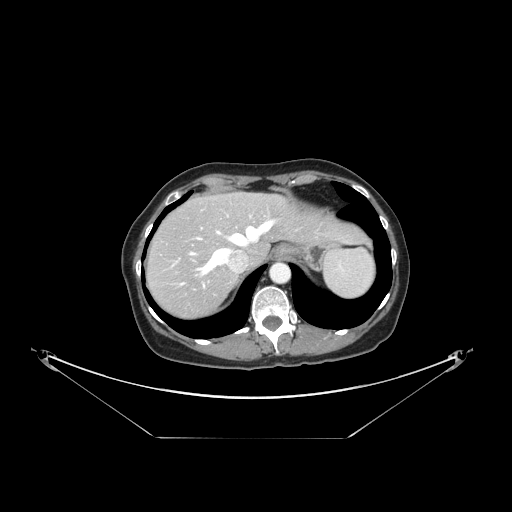 CT, Abdomen
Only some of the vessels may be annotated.
{"hepatic_vessel": ["region(230, 222, 271, 244)"]}